FLAIR MR image.
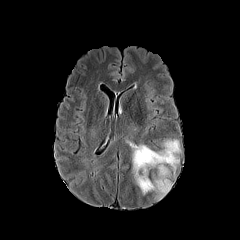
T1-weighted MR image.
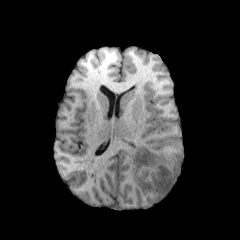
Post-contrast T1-weighted MRI.
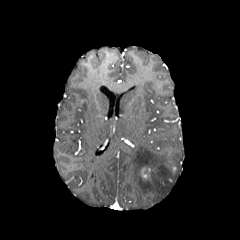
T2-weighted magnetic resonance.
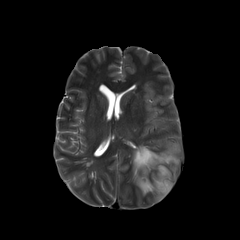
Brain, 240x240
<segmentation>
  <edema>bbox=[132, 143, 178, 200]</edema>
  <enhancing_tumor>bbox=[140, 167, 150, 182]</enhancing_tumor>
</segmentation>